Chest; Computed tomography

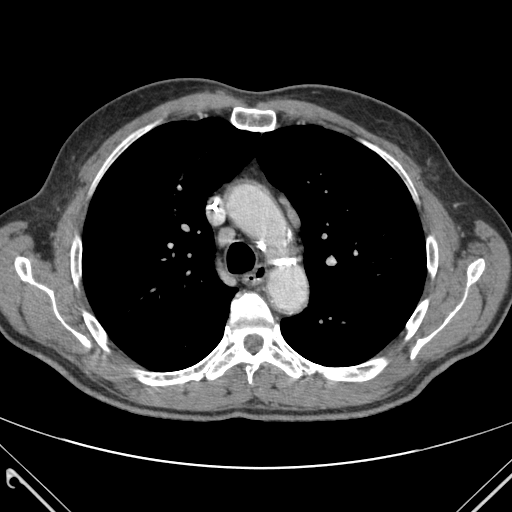 Bone at (left=427, top=237, right=437, bottom=275), (left=231, top=107, right=276, bottom=131), (left=83, top=312, right=108, bottom=350), (left=135, top=293, right=386, bottom=385), (left=406, top=300, right=427, bottom=338), (left=71, top=238, right=81, bottom=285), (left=95, top=125, right=153, bottom=181), (left=15, top=257, right=90, bottom=346), (left=364, top=142, right=410, bottom=183), (left=411, top=259, right=484, bottom=358).
Lung at (left=82, top=117, right=426, bottom=371).